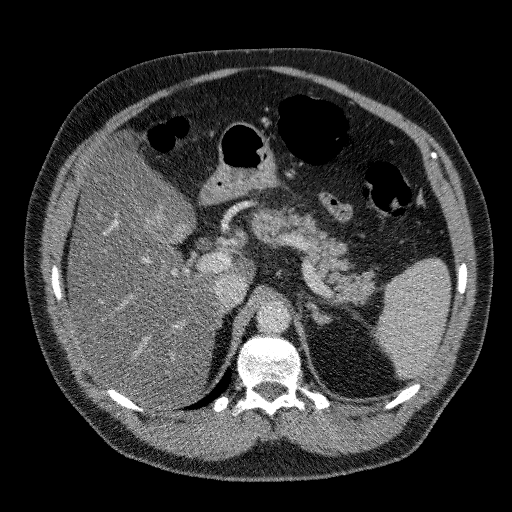

Computed tomography; 512x512 px

liver: x1=68, y1=134, x2=255, y2=412